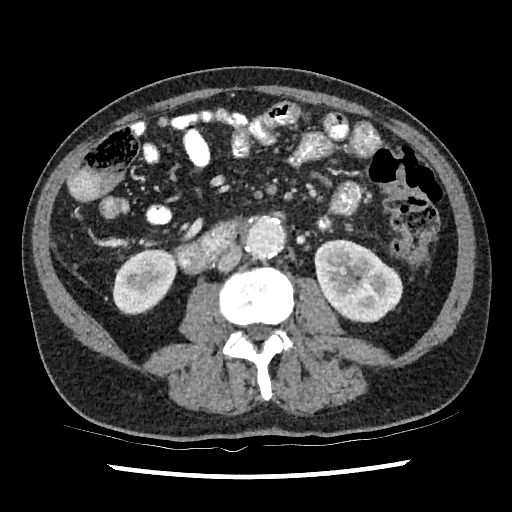 CT image | Abdomen
Kidney: bounding box (x1=315, y1=240, x2=402, y2=321), (x1=113, y1=250, x2=175, y2=313).